CT image. Slice 36/87. 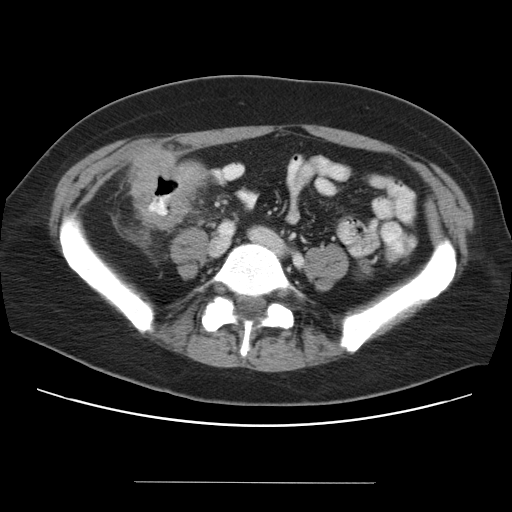

colon_tumor:
  - <bbox>131, 149, 201, 227</bbox>